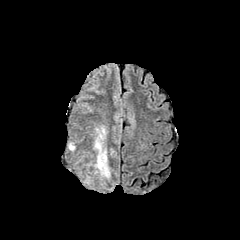
FLAIR MRI.
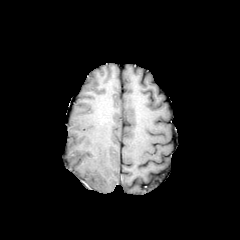
T1-weighted MRI.
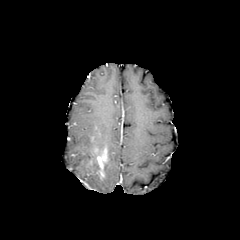
Post-contrast T1-weighted MR image.
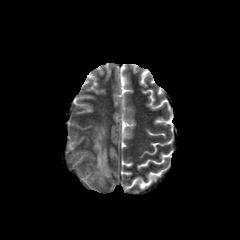
Same slice, T2-weighted MR image.
enhancing tumor: box(97, 147, 107, 177) | edema: box(94, 126, 106, 156); box(68, 142, 75, 151); box(103, 163, 110, 179)